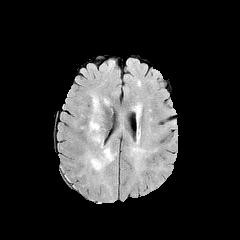
FLAIR MR.
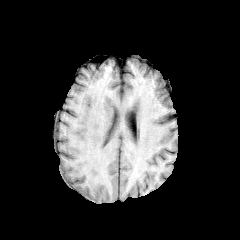
Same slice, T1-weighted MR.
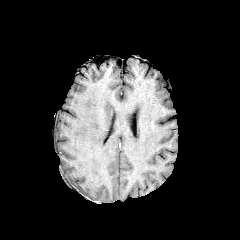
Post-contrast T1-weighted magnetic resonance of the same slice.
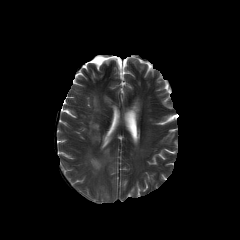
T2-weighted MR of the same slice.
Image size 240x240; Head
4 edema regions appear at region(101, 146, 115, 160); region(92, 95, 100, 112); region(92, 159, 99, 170); region(89, 117, 100, 143).